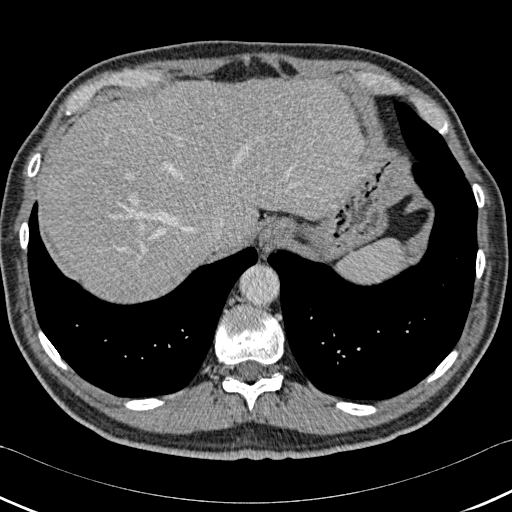
Abdomen. CT scan slice.
The liver is bounded by [39,78,368,302]. 2 lung regions are bounded by [27,201,257,397], [267,96,477,403]. 11 bone regions are bounded by [28,153,39,176], [20,222,28,248], [336,402,375,415], [215,307,283,364], [38,331,66,369], [473,184,484,207], [223,373,282,410], [427,351,457,382], [435,118,447,133], [476,250,484,278], [125,399,163,410].